FLAIR MR image.
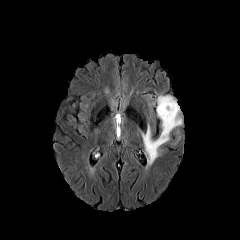
T1-weighted MR image.
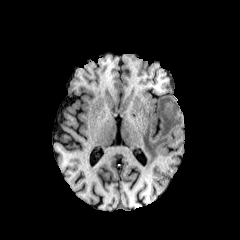
Post-contrast T1-weighted magnetic resonance.
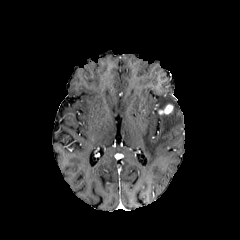
T2-weighted MR image.
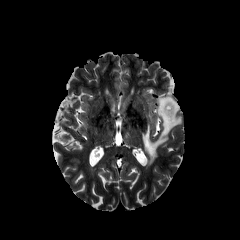
Brain | Image size 240x240
edema: (left=141, top=95, right=182, bottom=166) | enhancing tumor: (left=158, top=104, right=173, bottom=116)